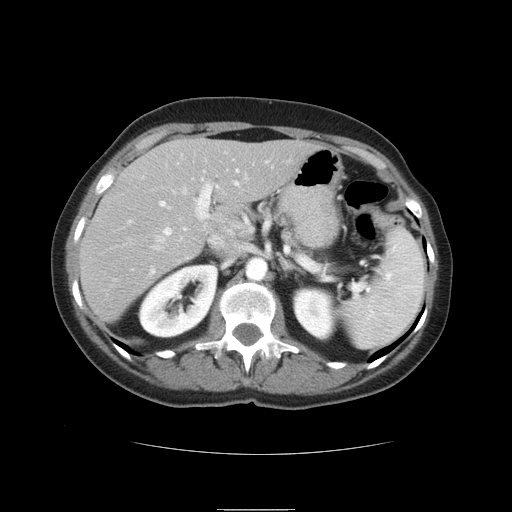

Computed tomography
The spleen appears at (left=344, top=231, right=425, bottom=349).